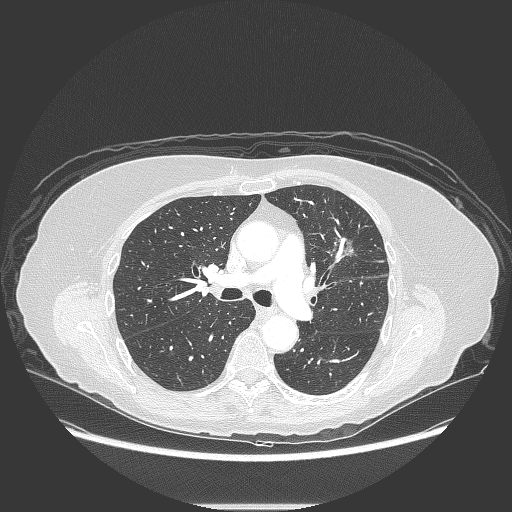 Thorax | Image size 512x512 | CT
Lung tumor: bounding box 328 236 356 258.